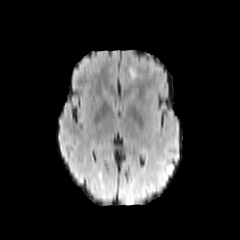
FLAIR MR image.
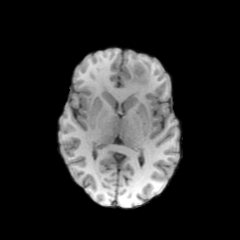
T1-weighted magnetic resonance.
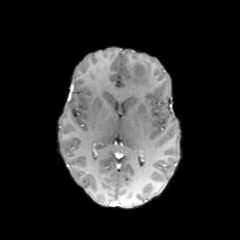
Same slice, post-contrast T1-weighted MRI.
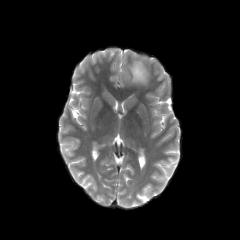
T2-weighted MR.
Brain.
Non-enhancing tumor core — {"x1": 134, "y1": 66, "x2": 144, "y2": 76}.
Edema — {"x1": 128, "y1": 62, "x2": 150, "y2": 85}.